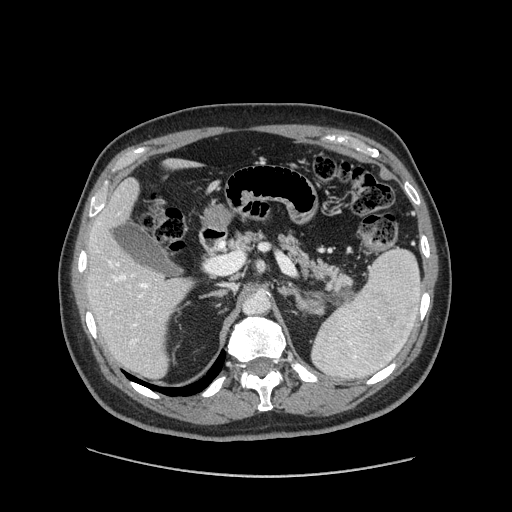 Image size 512x512; CT scan slice
pancreatic_tumor:
  - (333, 289, 355, 305)
pancreas:
  - (279, 235, 354, 290)
  - (230, 232, 262, 249)